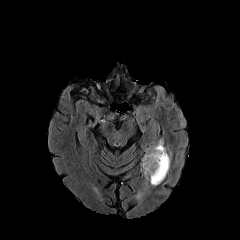
FLAIR MR image.
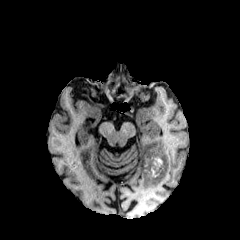
T1-weighted MR of the same slice.
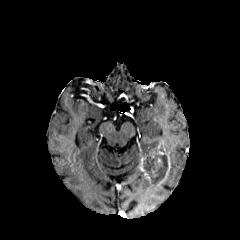
Post-contrast T1-weighted MR image.
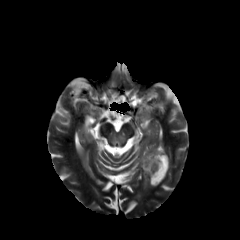
T2-weighted MRI.
Segmented structures:
- edema: box=[149, 138, 164, 154]
- non-enhancing tumor core: box=[145, 155, 167, 183]
- enhancing tumor: box=[139, 149, 170, 185]